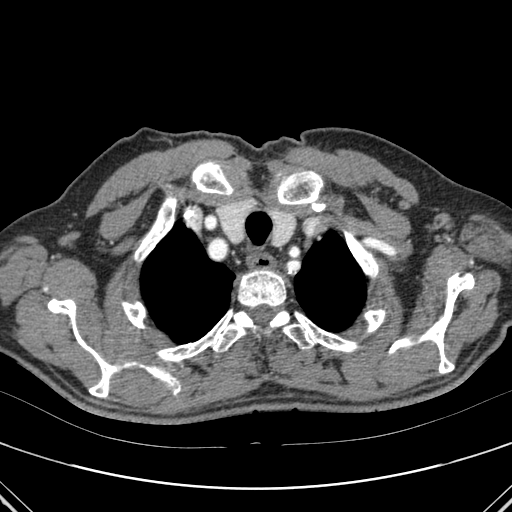
Computed tomography | Thorax

<segmentation>
  <bone>(156, 310, 358, 361), (238, 270, 285, 307), (137, 193, 176, 260), (344, 230, 378, 277), (420, 273, 474, 373), (277, 172, 322, 210), (364, 309, 385, 331), (146, 366, 179, 394), (192, 161, 233, 194), (47, 299, 116, 397), (122, 302, 145, 328), (389, 337, 410, 354), (183, 209, 196, 227)</bone>
  <lung>(294, 230, 366, 331), (140, 221, 234, 343)</lung>
</segmentation>